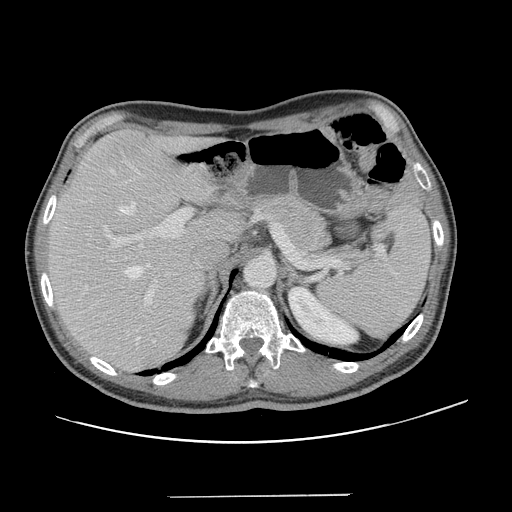

Abdomen. CT.
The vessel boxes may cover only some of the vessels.
<segmentation>
  <hepatic_vessel>region(110, 169, 113, 172); region(151, 209, 191, 235); region(145, 289, 153, 303); region(126, 266, 142, 278); region(137, 337, 139, 341); region(136, 171, 139, 174); region(104, 225, 139, 246); region(153, 340, 155, 342); region(180, 229, 183, 231); region(176, 233, 178, 236); region(139, 244, 142, 246); region(120, 202, 135, 213); region(154, 279, 155, 280); region(146, 263, 149, 266); region(124, 162, 127, 163)</hepatic_vessel>
</segmentation>